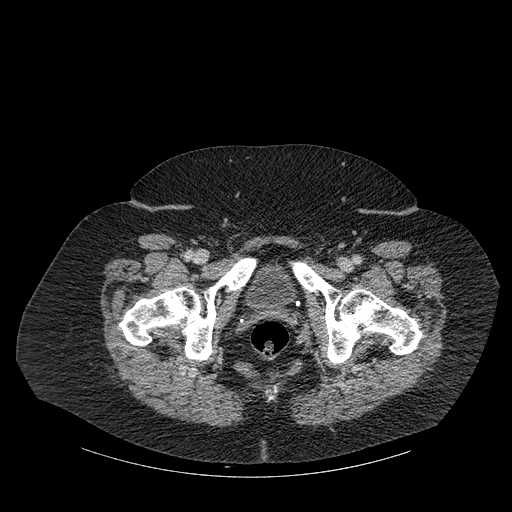 CT image. <segmentation>
  <bone>(left=119, top=258, right=255, bottom=360), (left=293, top=262, right=422, bottom=363)</bone>
</segmentation>